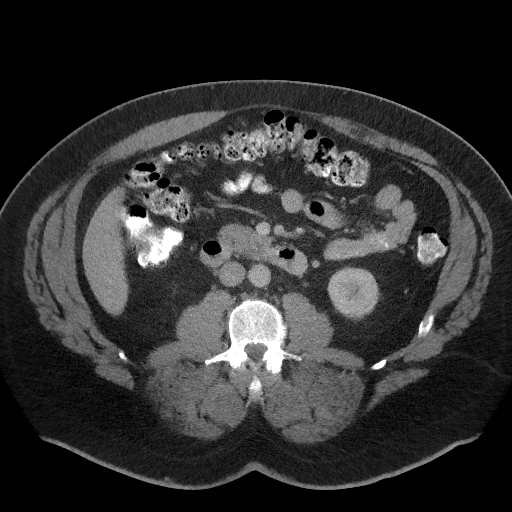 Abdomen; CT slice; 512x512
Findings:
• pancreas: [222, 225, 253, 248]